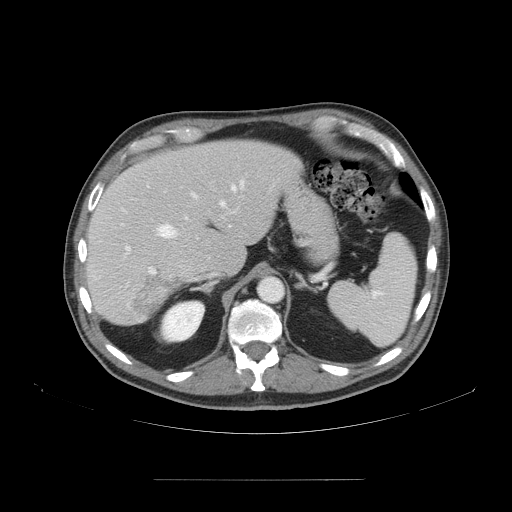

512x512 px. CT slice. Liver.

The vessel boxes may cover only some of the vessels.
{
  "liver_tumor": [
    "(130, 271, 180, 315)"
  ],
  "hepatic_vessel": [
    "(231, 180, 243, 192)",
    "(126, 247, 130, 254)",
    "(120, 207, 126, 212)",
    "(219, 200, 226, 207)",
    "(155, 223, 178, 238)",
    "(229, 225, 230, 226)",
    "(148, 267, 154, 272)",
    "(192, 194, 196, 197)",
    "(184, 216, 187, 219)"
  ]
}